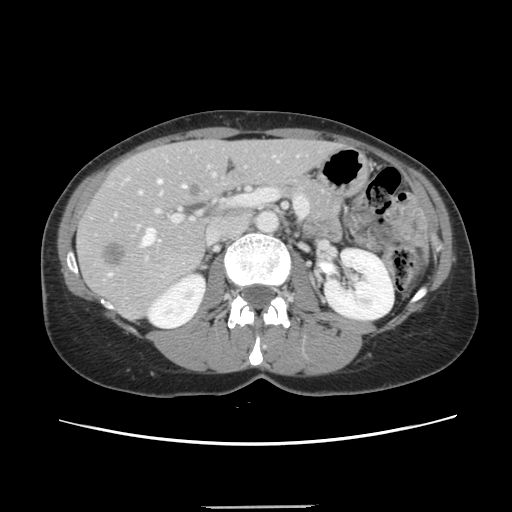
Liver; CT slice; 512x512 px
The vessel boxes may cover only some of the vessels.
9 hepatic vessel regions appear at <box>183,185,185,187</box>, <box>125,179,127,180</box>, <box>108,273,110,275</box>, <box>141,228,159,245</box>, <box>170,214,181,222</box>, <box>212,172,214,175</box>, <box>156,209,159,212</box>, <box>139,190,141,193</box>, <box>157,179,161,183</box>. The liver tumor is at <box>103,243,125,264</box>.